FLAIR MRI.
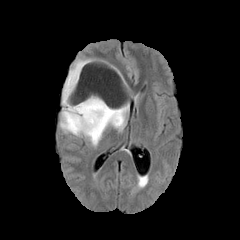
T1-weighted MR.
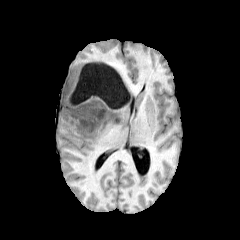
Post-contrast T1-weighted MR.
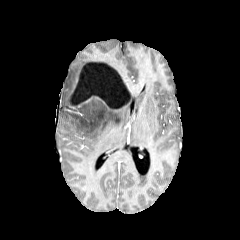
T2-weighted MR image.
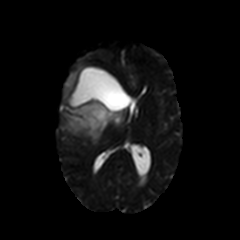
Brain
edema: rect(60, 58, 129, 145) | non-enhancing tumor core: rect(73, 72, 127, 110); rect(73, 106, 106, 128)